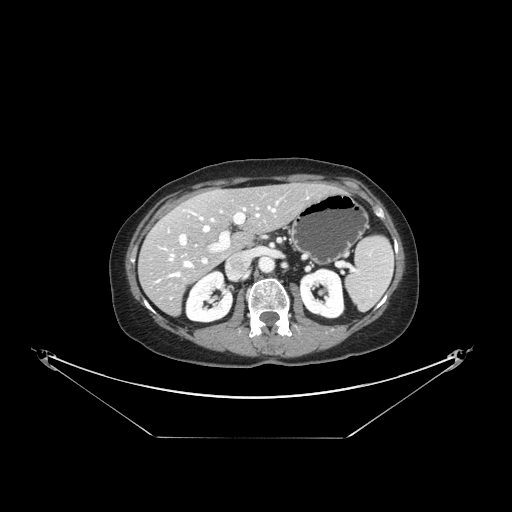 Computed tomography | Liver
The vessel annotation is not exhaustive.
hepatic_vessel:
  - (180, 235, 185, 244)
  - (204, 226, 208, 230)
  - (202, 259, 206, 262)
  - (213, 233, 228, 250)
  - (272, 209, 274, 211)
  - (234, 213, 244, 222)